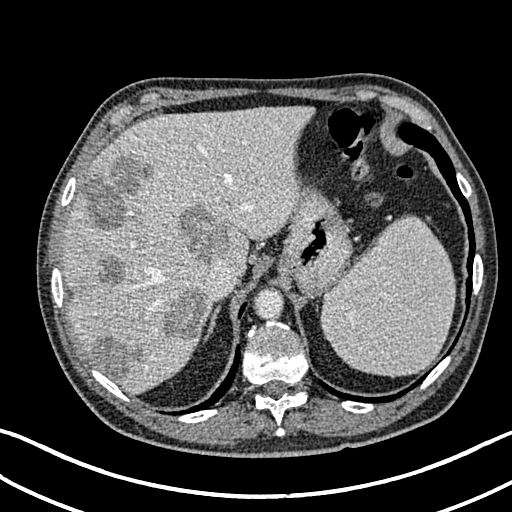

Liver; CT slice
hepatic lesion: x1=160, y1=291, x2=207, y2=341; x1=92, y1=334, x2=140, y2=378; x1=98, y1=255, x2=124, y2=285; x1=74, y1=278, x2=87, y2=296; x1=178, y1=204, x2=229, y2=263; x1=83, y1=154, x2=154, y2=230 | liver: x1=64, y1=108, x2=312, y2=392